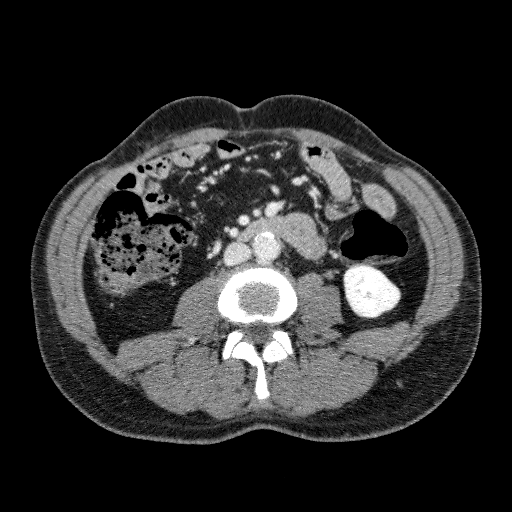 Image size 512x512; CT image; Abdomen

The kidney appears at x1=363, y1=284, x2=383, y2=304.